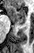
MR. Hippocampus. The anterior hippocampus is at (left=8, top=6, right=25, bottom=24).